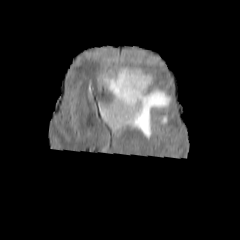
FLAIR MR image.
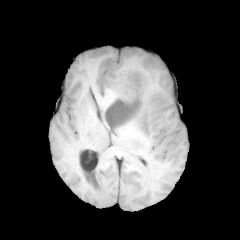
Same slice, T1-weighted MRI.
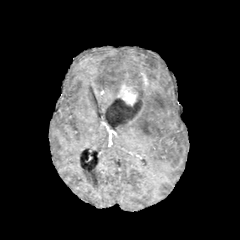
Same slice, post-contrast T1-weighted MRI.
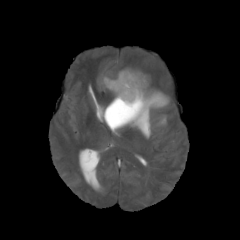
T2-weighted MRI of the same slice.
240x240. Head.
Enhancing tumor — (117,83,137,105), (141,73,149,85).
Non-enhancing tumor core — (104,69,146,127).
Edema — (103,67,130,94), (109,74,170,137).